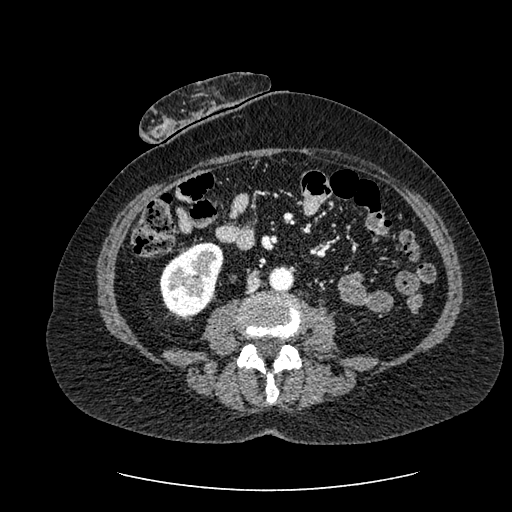 CT image | 512x512 px
Kidney — region(160, 243, 222, 316).